Brain. Image width 240 mm.
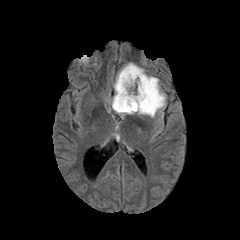
FLAIR MRI.
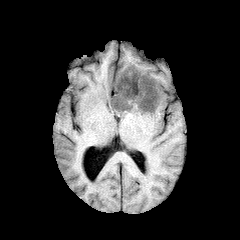
T1-weighted MRI.
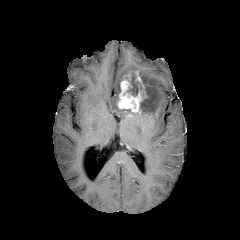
Post-contrast T1-weighted MR.
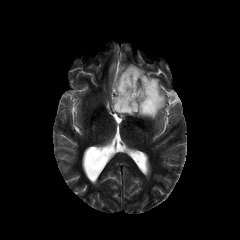
T2-weighted magnetic resonance.
Non-enhancing tumor core: [128, 70, 155, 113], [114, 104, 131, 113].
Edema: [108, 62, 166, 122].
Enhancing tumor: [116, 74, 143, 111].